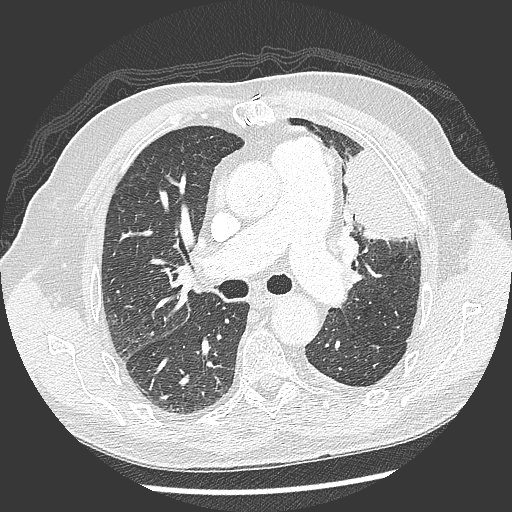
512x512 px, CT image, Thorax
lung_tumor:
  - [344,147,414,242]